CT slice
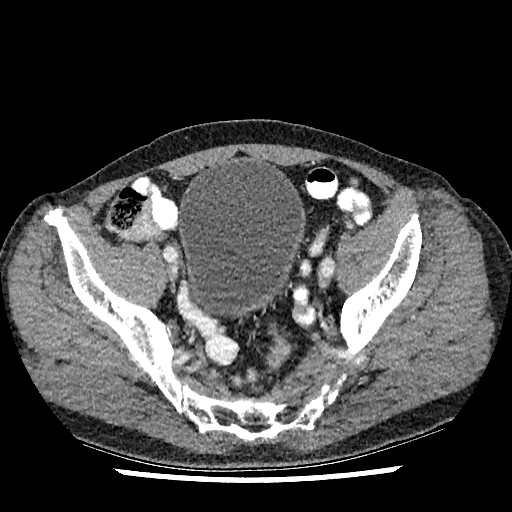 Annotated regions:
- urinary bladder: <box>179,160,301,318</box>